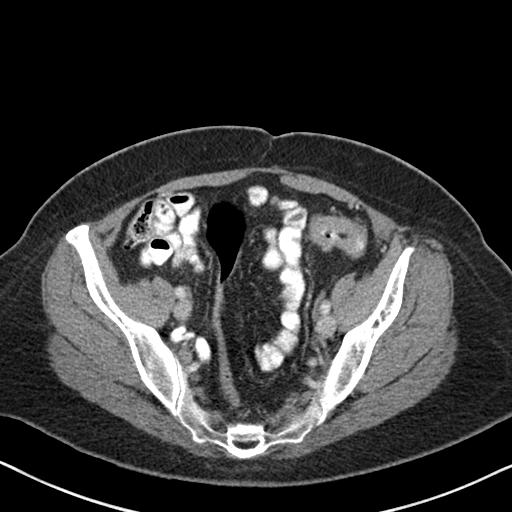 CT
{"colon_tumor": ["(left=311, top=217, right=366, bottom=258)"]}